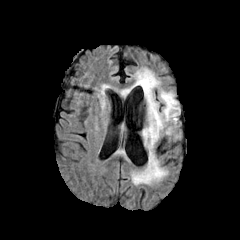
FLAIR MRI.
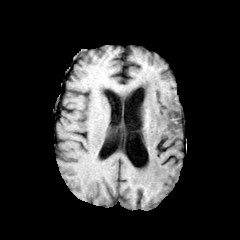
Same slice, T1-weighted MR.
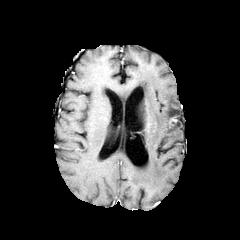
Post-contrast T1-weighted MRI.
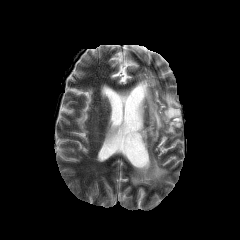
Same slice, T2-weighted magnetic resonance.
Brain. 240x240.
The edema is located at 120 68 180 185.